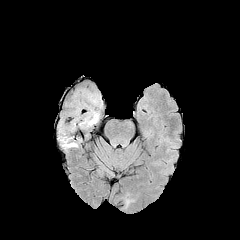
FLAIR MR.
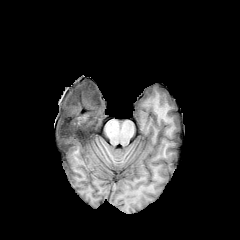
T1-weighted MR image of the same slice.
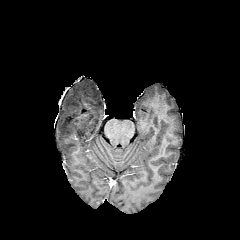
Post-contrast T1-weighted MRI.
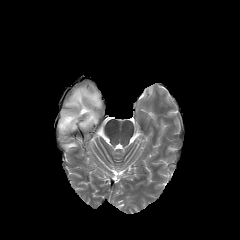
T2-weighted MR.
Edema = x1=59, y1=86, x2=102, y2=151.
Non-enhancing tumor core = x1=74, y1=89, x2=100, y2=109.